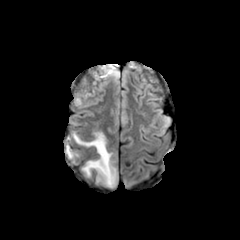
FLAIR MR.
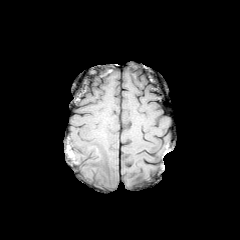
T1-weighted MR image.
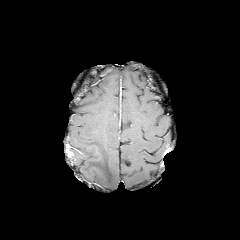
Post-contrast T1-weighted MR.
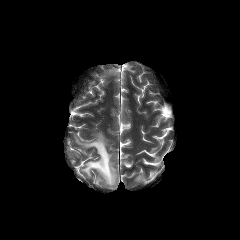
T2-weighted MR.
Brain
2 edema regions are bounded by 106, 69, 119, 78; 73, 132, 117, 187.